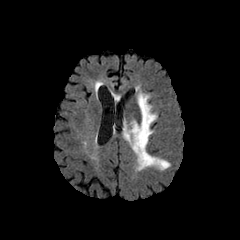
FLAIR MR.
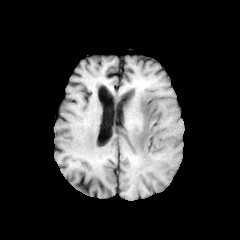
Same slice, T1-weighted MR.
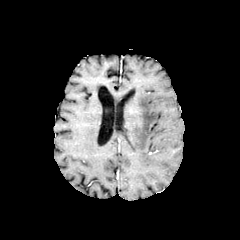
Post-contrast T1-weighted MR.
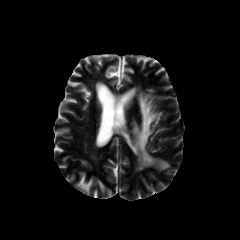
T2-weighted MR image of the same slice.
Head.
edema: [121,91,170,171]